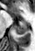

MRI; Medial temporal lobe

Posterior hippocampus at (left=13, top=20, right=26, bottom=34).